Computed tomography; Field of view 426 mm wide, 2.50 mm slice spacing
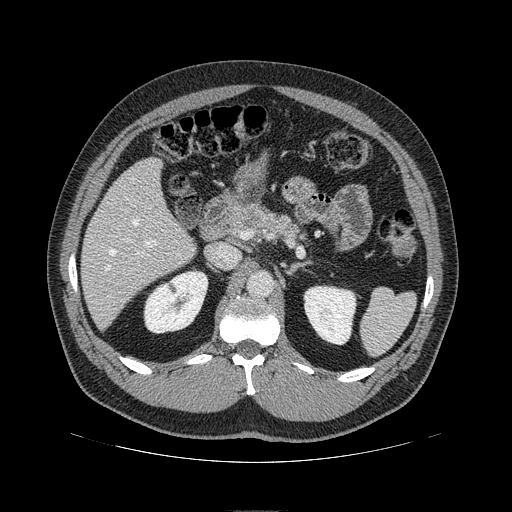
Pancreas: left=226, top=201, right=300, bottom=241.
Pancreatic tumor: left=239, top=210, right=260, bottom=227.